Liver. CT image.

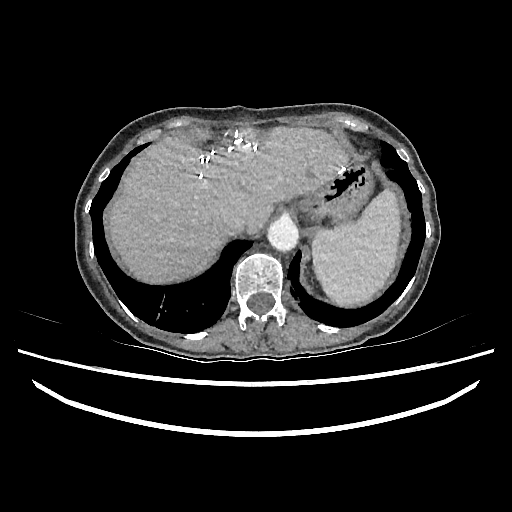
<segmentation>
  <liver>box(110, 127, 345, 282)</liver>
</segmentation>